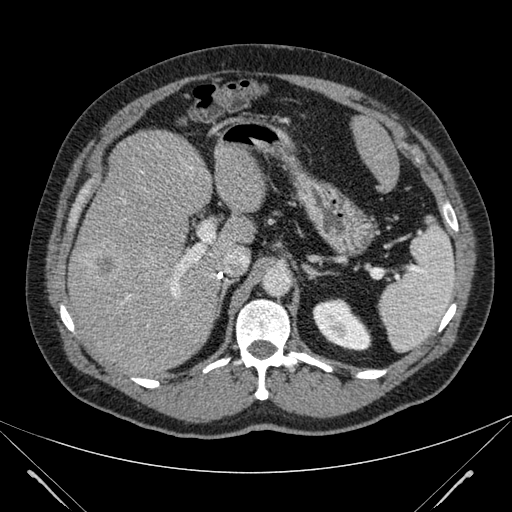
CT slice. <segmentation>
  <liver>(left=352, top=115, right=398, bottom=191), (left=58, top=130, right=264, bottom=379)</liver>
  <liver_lesion>(left=91, top=253, right=115, bottom=280)</liver_lesion>
  <kidney>(left=314, top=300, right=369, bottom=349)</kidney>
</segmentation>